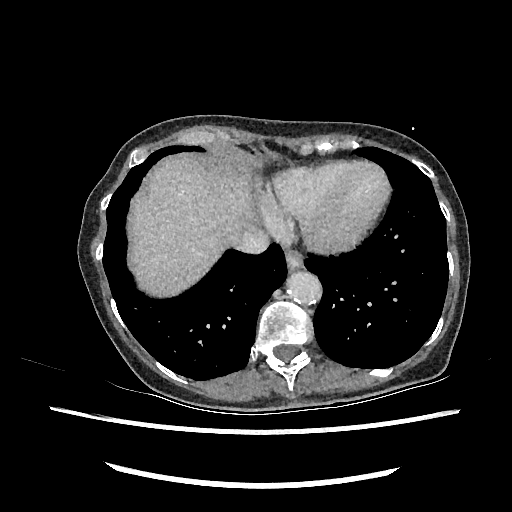 Computed tomography, Image size 512x512
The liver is located at 132 159 254 295.